240x240 px. Head.
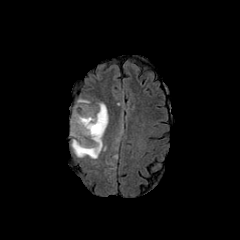
FLAIR MR.
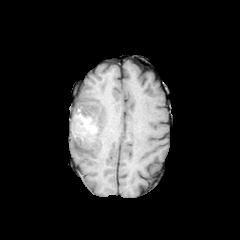
Same slice, T1-weighted MR image.
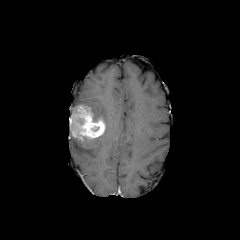
Same slice, post-contrast T1-weighted magnetic resonance.
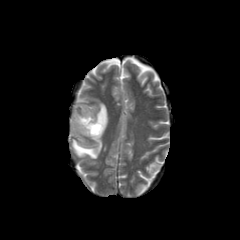
T2-weighted magnetic resonance of the same slice.
<segmentation>
  <enhancing_tumor>69,105,105,142</enhancing_tumor>
  <edema>71,132,104,159; 92,102,108,128</edema>
</segmentation>